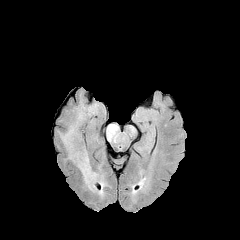
FLAIR MRI.
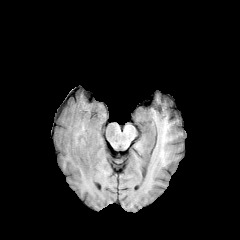
T1-weighted MRI.
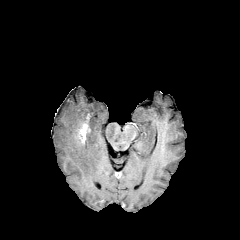
Same slice, post-contrast T1-weighted magnetic resonance.
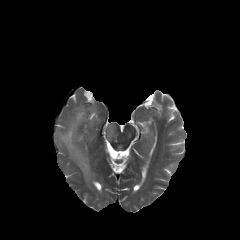
T2-weighted MRI.
Head
3 edema regions appear at {"x1": 60, "y1": 125, "x2": 104, "y2": 196}, {"x1": 76, "y1": 105, "x2": 86, "y2": 122}, {"x1": 106, "y1": 124, "x2": 115, "y2": 141}. The enhancing tumor is located at {"x1": 78, "y1": 124, "x2": 87, "y2": 142}.